CT image. 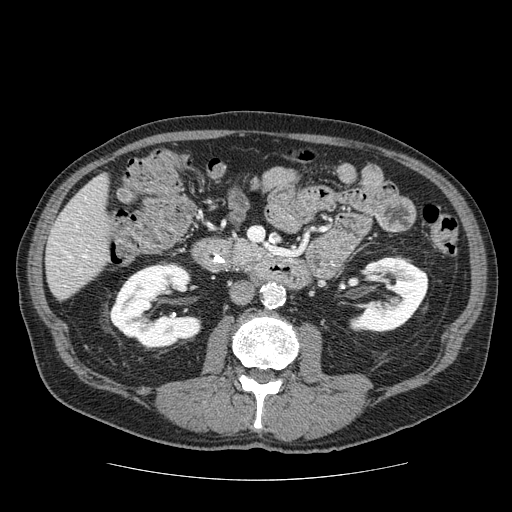

The pancreas is at (left=228, top=236, right=264, bottom=274).